Computed tomography | Pelvis | 512x512 px

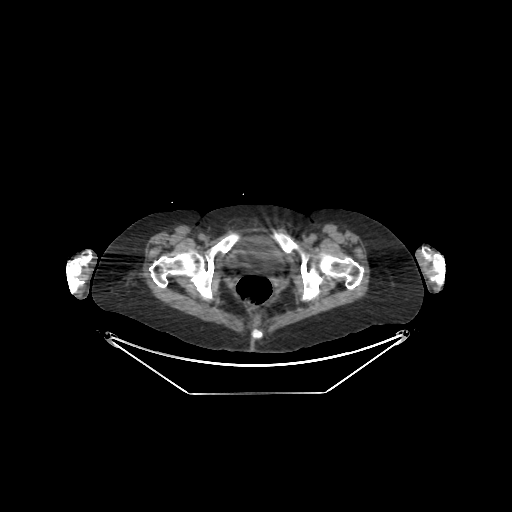 The urinary bladder is located at <bbox>226, 234, 284, 271</bbox>.